Field of view 500 mm wide, 2.50 mm slice spacing. CT.

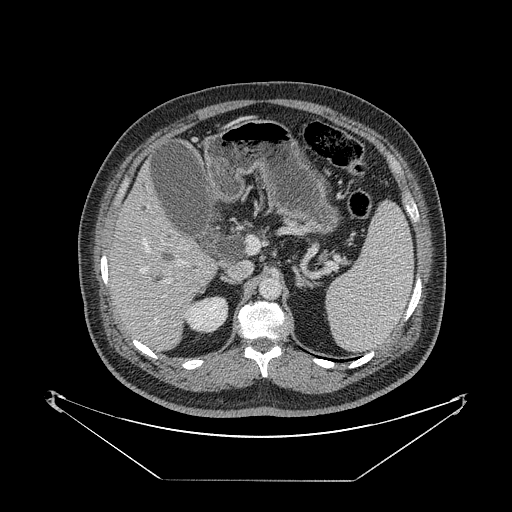 * pancreas: box=[285, 218, 301, 228]